Image size 512x512 | Slice 329 of 689 | CT scan slice
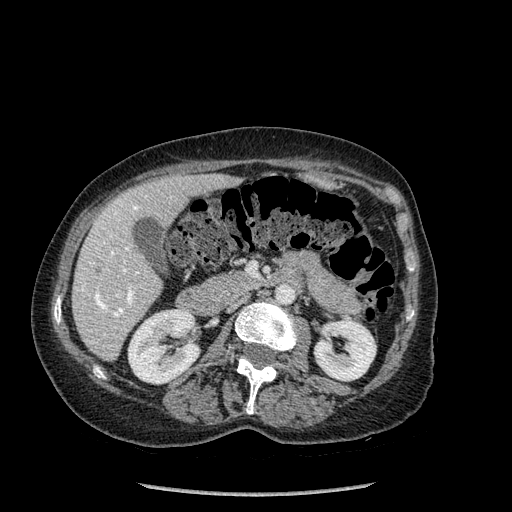

5 bone regions are located at [x1=54, y1=296, x2=61, y2=323], [x1=406, y1=311, x2=413, y2=320], [x1=93, y1=366, x2=105, y2=378], [x1=235, y1=302, x2=297, y2=351], [x1=237, y1=357, x2=276, y2=414]. 2 kidney regions are located at [x1=128, y1=310, x2=198, y2=383], [x1=314, y1=320, x2=375, y2=380]. The liver lies within [x1=72, y1=174, x2=240, y2=361].